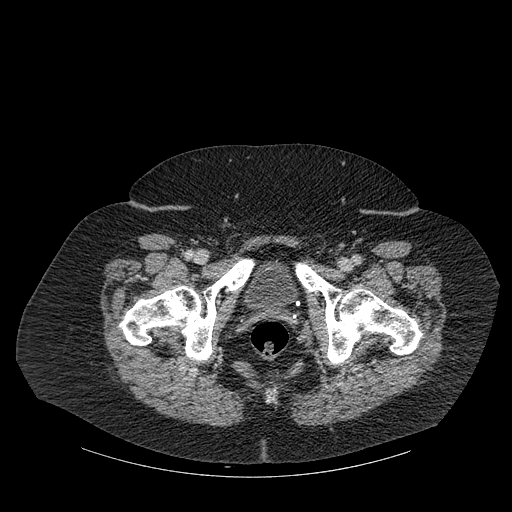 Lower abdomen; CT scan slice
- bone: 296:263:422:363, 119:259:254:360
- urinary bladder: 242:259:299:320